Image width 432 mm | CT image 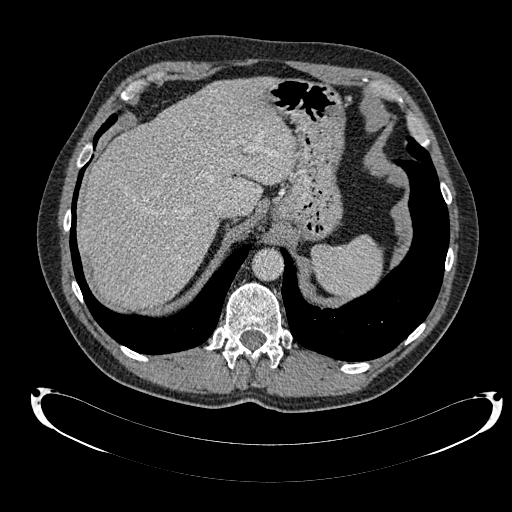 {"liver": ["[x1=81, y1=78, x2=296, y2=308]"]}